Slice 102/155 | Field of view 240x240 mm | Head
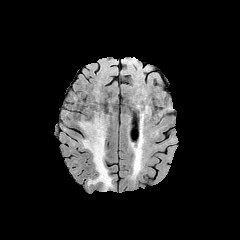
FLAIR MR image.
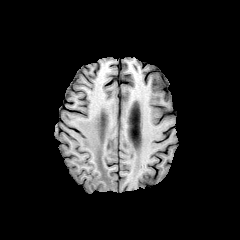
T1-weighted MR image.
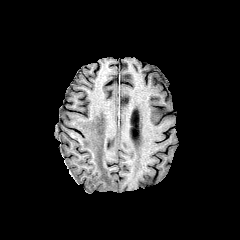
Post-contrast T1-weighted MR image.
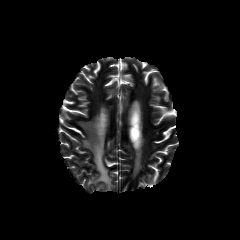
T2-weighted MRI.
edema: x1=132 y1=150 x2=141 y2=173, x1=81 y1=116 x2=113 y2=189